Image width 398 mm, CT, Slice 73/161

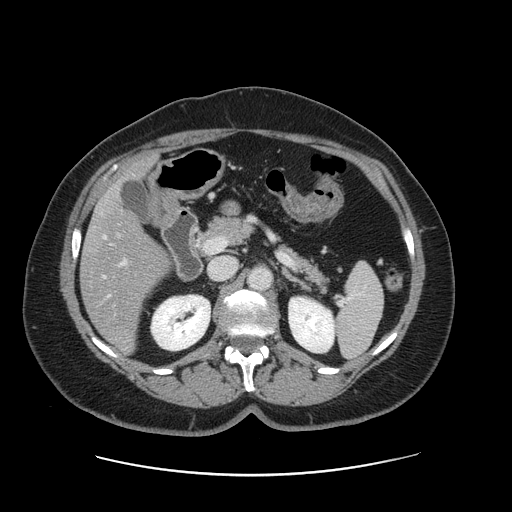

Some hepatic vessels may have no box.
Hepatic vessel: bounding box (left=103, top=276, right=105, bottom=277), (left=103, top=235, right=106, bottom=238), (left=107, top=294, right=110, bottom=297), (left=120, top=259, right=126, bottom=265).